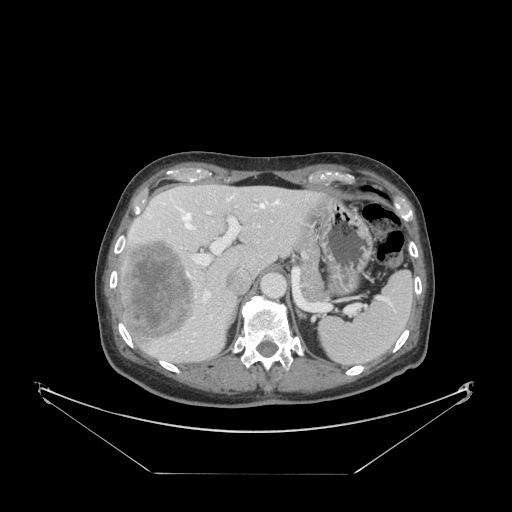

512x512, Abdomen, CT scan slice
Spleen = box=[320, 273, 414, 366].